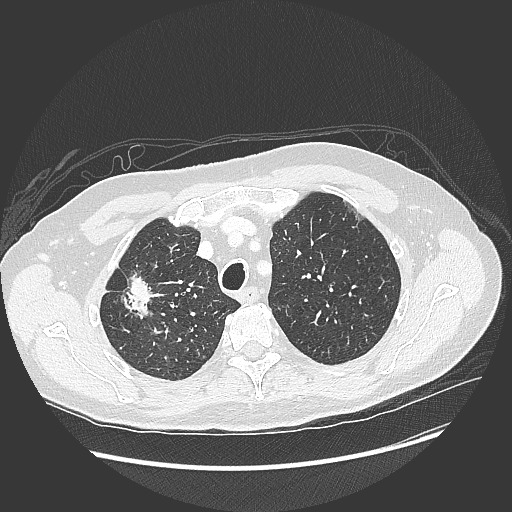
Computed tomography.
<segmentation>
  <lung_tumor>left=120, top=267, right=153, bottom=318</lung_tumor>
</segmentation>